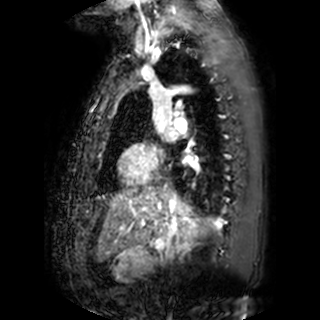 320x320; MRI
2 left atrium regions appear at x1=182 y1=153 x2=193 y2=162, x1=165 y1=127 x2=176 y2=140.